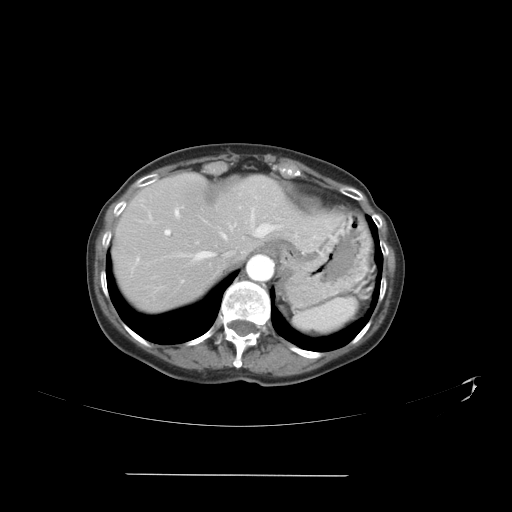

Computed tomography. 512x512.

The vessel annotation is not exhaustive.
Hepatic vessel at x1=256 y1=224 x2=278 y2=237, x1=136 y1=257 x2=138 y2=261, x1=175 y1=208 x2=178 y2=216, x1=196 y1=241 x2=198 y2=243, x1=165 y1=230 x2=169 y2=234, x1=295 y1=235 x2=296 y2=236, x1=195 y1=252 x2=212 y2=259, x1=230 y1=226 x2=233 y2=226, x1=251 y1=208 x2=254 y2=223, x1=221 y1=233 x2=225 y2=238, x1=181 y1=280 x2=183 y2=282.